240x240 px
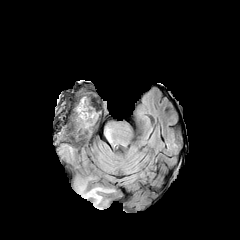
FLAIR MR.
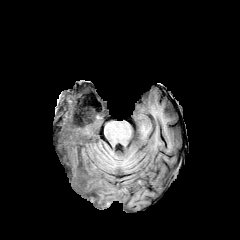
T1-weighted MR.
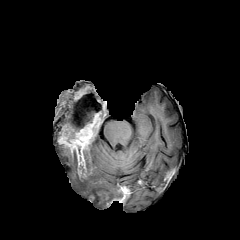
Post-contrast T1-weighted MR.
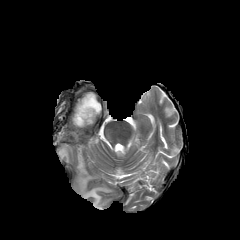
T2-weighted magnetic resonance.
3 enhancing tumor regions are bounded by bbox=[84, 113, 98, 128]; bbox=[78, 150, 84, 166]; bbox=[63, 144, 77, 154]. 2 non-enhancing tumor core regions appear at bbox=[77, 102, 97, 125]; bbox=[58, 112, 100, 169]. 3 edema regions are bounded by bbox=[72, 164, 115, 209]; bbox=[72, 101, 86, 128]; bbox=[84, 144, 91, 167].